FLAIR magnetic resonance.
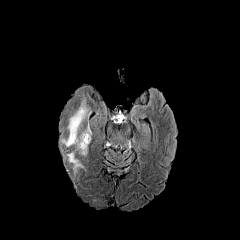
T1-weighted MR.
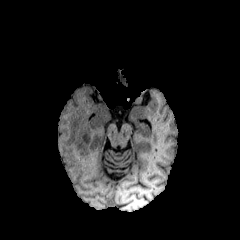
Post-contrast T1-weighted magnetic resonance.
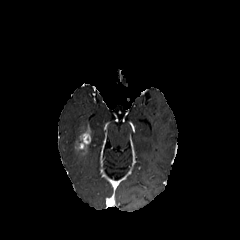
T2-weighted MR.
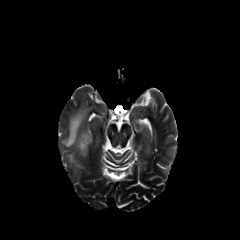
Enhancing tumor = x1=76 y1=125 x2=91 y2=152.
Edema = x1=59 y1=98 x2=91 y2=173.